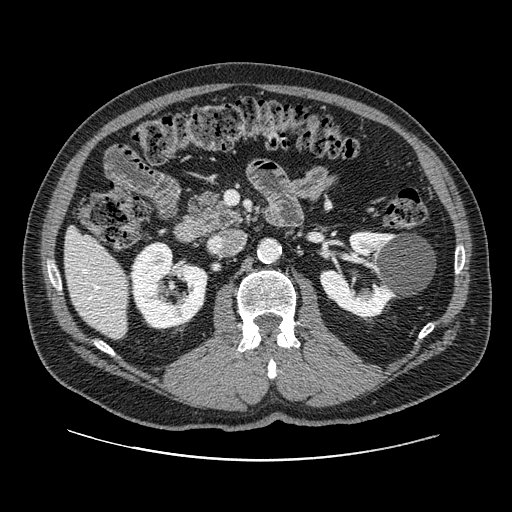 CT
pancreas:
  - bbox=[185, 192, 244, 234]